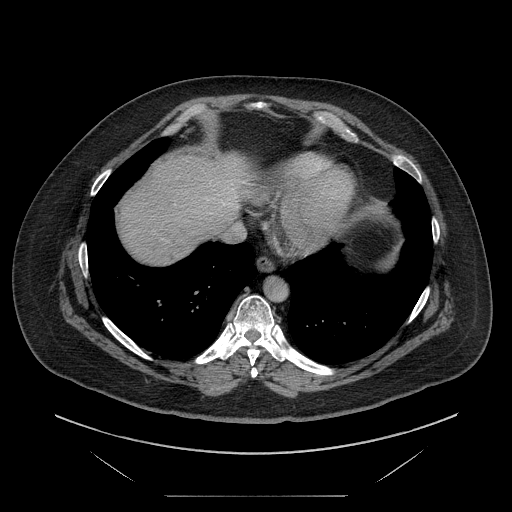
CT image | Liver
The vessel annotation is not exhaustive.
hepatic_vessel:
  - [220,224,244,241]